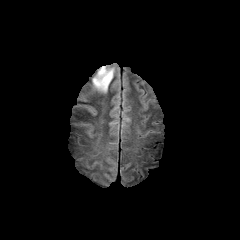
FLAIR MR image.
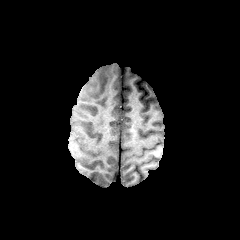
T1-weighted magnetic resonance.
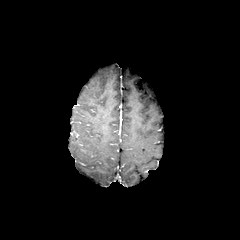
Post-contrast T1-weighted MRI of the same slice.
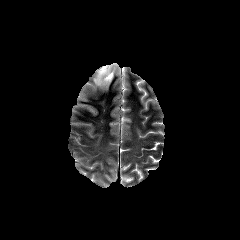
Same slice, T2-weighted MRI.
Brain | 240x240
edema:
  - [93, 66, 113, 90]